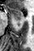
Magnetic resonance, Image size 34x51, Hippocampus
The anterior hippocampus is bounded by x1=9, y1=8, x2=23, y2=19.